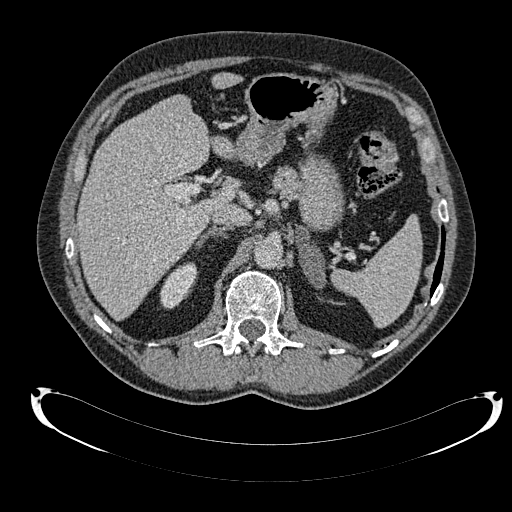 512x512 px. CT image.

Kidney: <box>161,264,196,307</box>.
Liver: <box>213,73,242,88</box>, <box>78,96,233,318</box>, <box>212,138,233,158</box>.